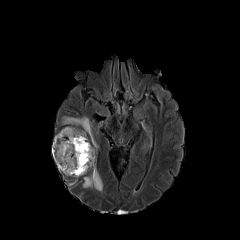
FLAIR MRI.
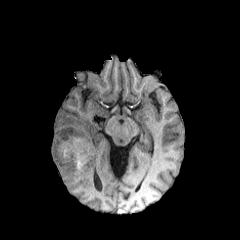
T1-weighted MR.
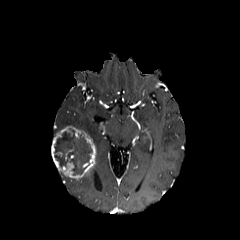
Post-contrast T1-weighted MR of the same slice.
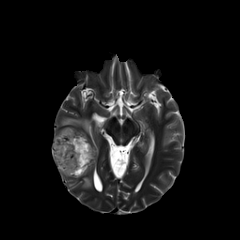
T2-weighted MR image of the same slice.
Head.
2 edema regions are bounded by (61, 117, 92, 137), (83, 167, 102, 193). The enhancing tumor lies within (52, 127, 96, 179). The non-enhancing tumor core is located at (54, 128, 92, 175).